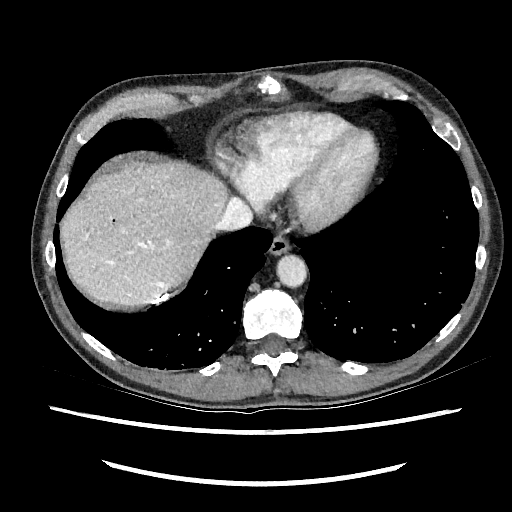

Liver. Computed tomography.
The liver appears at l=62, t=161, r=227, b=305.